Thorax | Slice 538/605 | CT

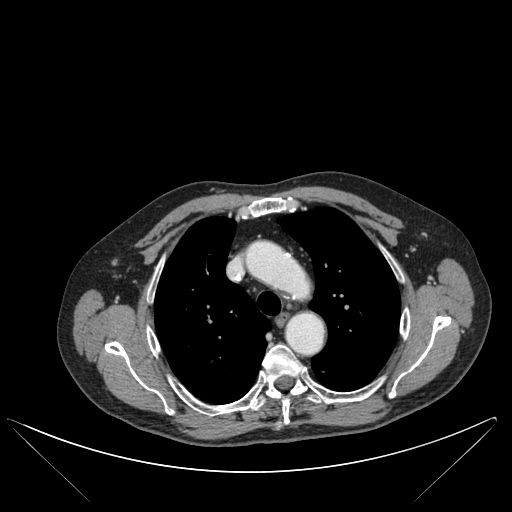
* lung: left=278, top=208, right=400, bottom=391; left=155, top=217, right=280, bottom=403
* bone: left=247, top=197, right=295, bottom=216; left=387, top=253, right=398, bottom=275; left=105, top=341, right=173, bottom=414; left=169, top=344, right=383, bottom=423; left=389, top=316, right=450, bottom=397; left=400, top=308, right=410, bottom=338; left=148, top=260, right=162, bottom=301; left=146, top=327, right=159, bottom=355